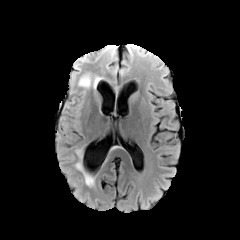
FLAIR MRI.
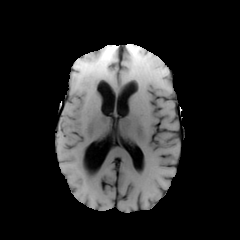
T1-weighted MR image.
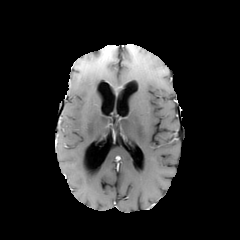
Post-contrast T1-weighted MR image of the same slice.
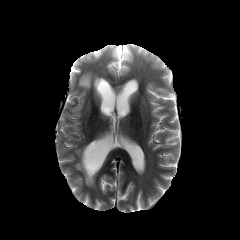
T2-weighted MR image.
Head.
Edema: bounding box [76,163,95,186], [78,73,102,88], [104,48,117,71].